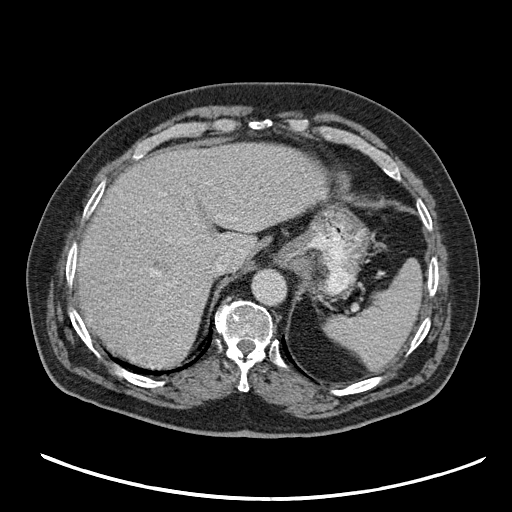
CT scan slice

spleen: <bbox>327, 262, 421, 369</bbox>